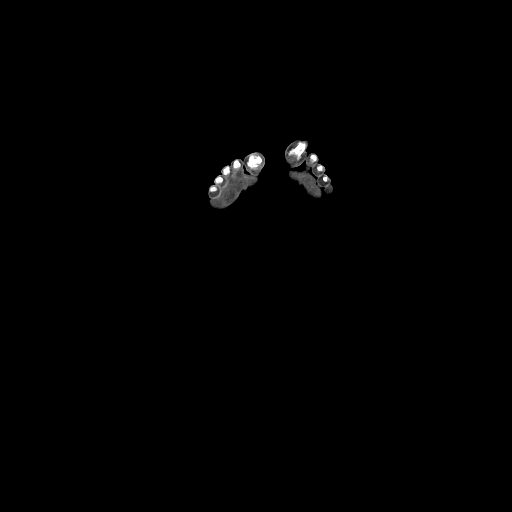

CT image

<segmentation>
  <bone>left=289, top=143, right=304, bottom=158; left=248, top=154, right=261, bottom=168</bone>
</segmentation>